CT image; Slice 395/574; Liver; Image size 512x512
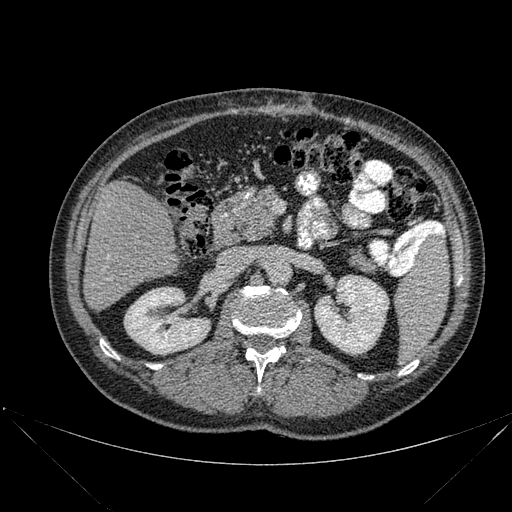 • bone: 398, 360, 418, 375; 358, 374, 373, 379; 246, 346, 285, 381; 149, 364, 162, 369; 232, 286, 301, 337; 100, 339, 119, 359
• kidney: 124, 287, 209, 354; 315, 275, 388, 353
• liver: 84, 182, 175, 309